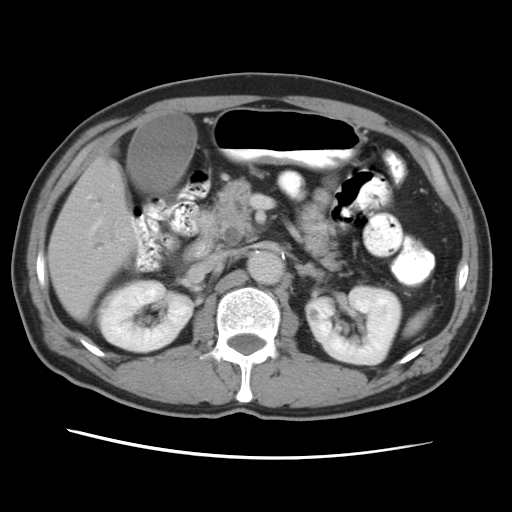 CT image

pancreas:
  - l=298, t=201, r=352, b=273
  - l=214, t=179, r=253, b=226